Liver | CT | Field of view 429x429 mm

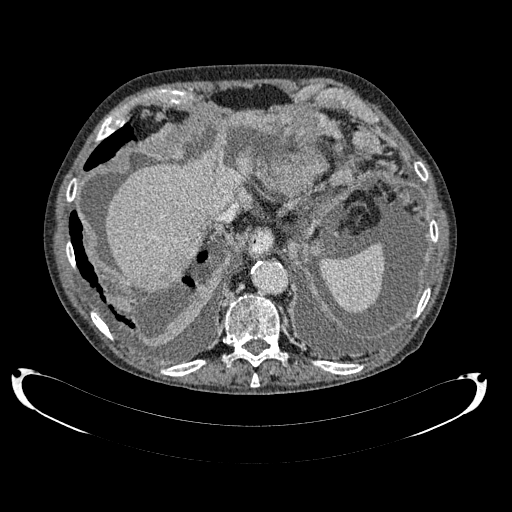 Annotated regions:
• liver: {"x1": 105, "y1": 152, "x2": 244, "y2": 289}